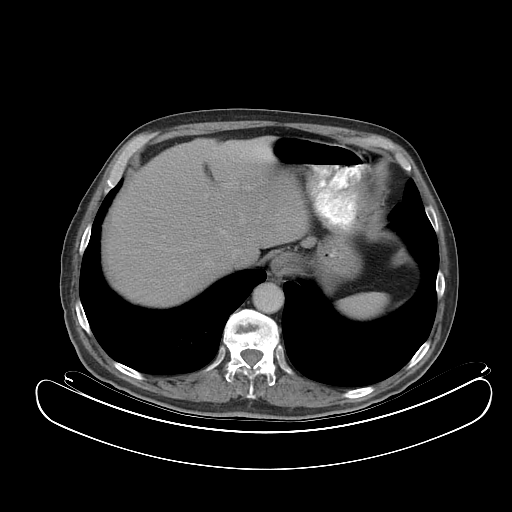 512x512 px; CT slice; Abdomen
Spleen: left=341, top=294, right=387, bottom=318.